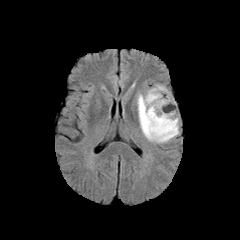
FLAIR MR.
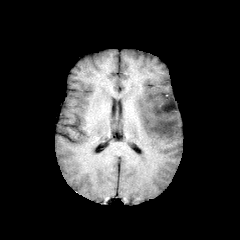
T1-weighted MR image.
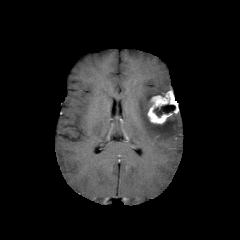
Same slice, post-contrast T1-weighted MR image.
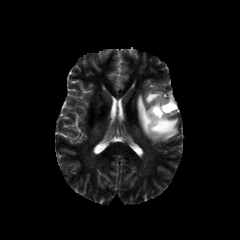
Same slice, T2-weighted MRI.
<segmentation>
  <edema>136, 84, 179, 143</edema>
  <enhancing_tumor>147, 90, 178, 124</enhancing_tumor>
  <non-enhancing_tumor_core>154, 104, 175, 116</non-enhancing_tumor_core>
</segmentation>